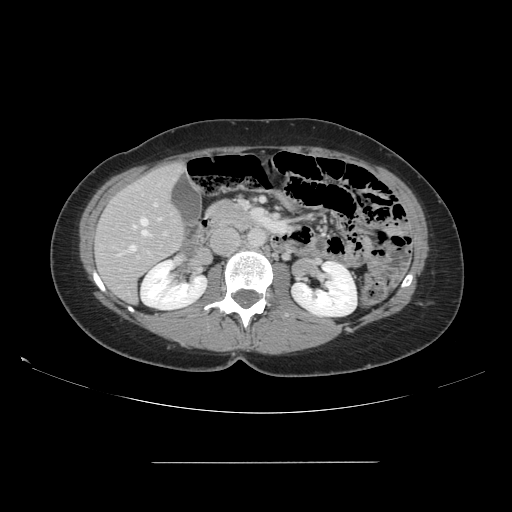 512x512 px | CT scan slice
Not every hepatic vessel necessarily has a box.
7 hepatic vessel regions are bounded by 117,245,136,255; 147,251,149,253; 154,204,156,205; 132,225,135,228; 158,218,161,220; 163,232,167,234; 140,217,151,236.